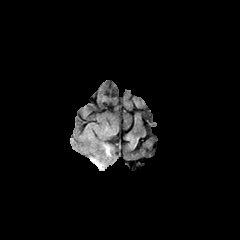
FLAIR magnetic resonance.
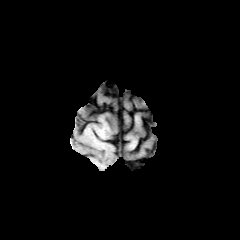
Same slice, T1-weighted magnetic resonance.
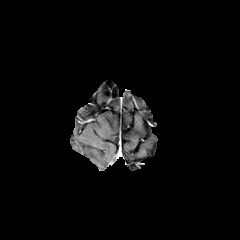
Post-contrast T1-weighted MR of the same slice.
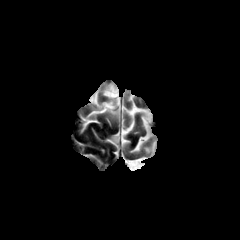
T2-weighted magnetic resonance of the same slice.
240x240. Brain.
{"edema": ["box=[90, 155, 104, 169]", "box=[103, 143, 112, 156]"]}